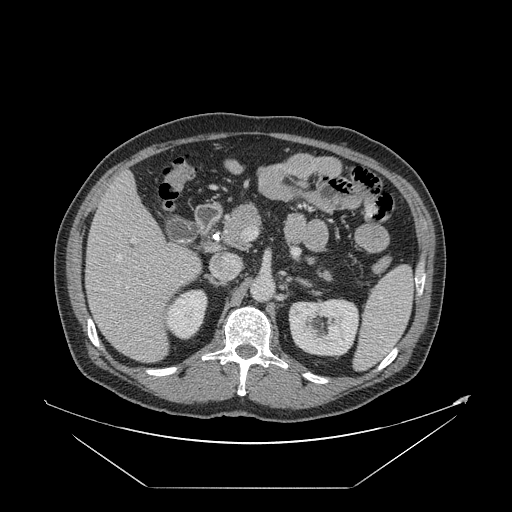
CT | Image size 512x512 | Abdomen
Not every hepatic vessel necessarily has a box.
Segmented structures:
- hepatic vessel: [131,239,134,243], [116,255,120,261]